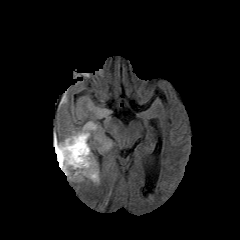
FLAIR MR image.
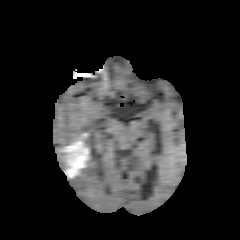
T1-weighted MR.
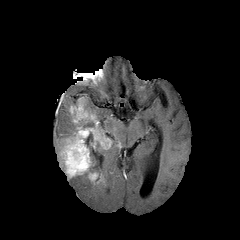
Post-contrast T1-weighted MR image.
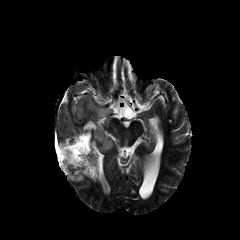
T2-weighted magnetic resonance of the same slice.
<segmentation>
  <non-enhancing_tumor_core>box=[54, 139, 63, 165]; box=[90, 161, 98, 171]; box=[84, 132, 99, 160]</non-enhancing_tumor_core>
  <enhancing_tumor>box=[59, 120, 112, 180]</enhancing_tumor>
  <edema>box=[92, 141, 107, 174]; box=[70, 172, 99, 183]; box=[60, 128, 75, 141]; box=[82, 102, 109, 127]</edema>
</segmentation>